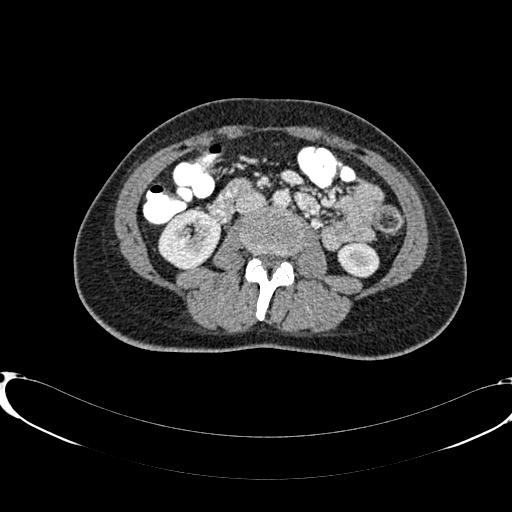 512x512; Computed tomography; Abdomen

{"kidney": ["bbox(339, 244, 377, 275)", "bbox(160, 211, 219, 267)"]}